Computed tomography, Liver, Field of view 387x387 mm

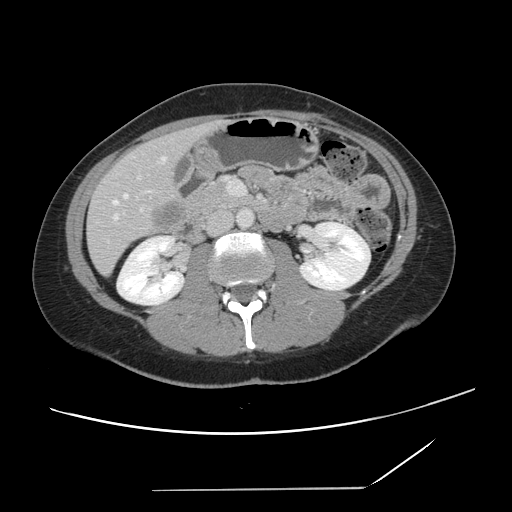

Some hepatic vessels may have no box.
{"liver_tumor": ["154 201 185 228"], "hepatic_vessel": ["107 241 108 242", "158 157 165 163", "113 201 117 204", "147 190 152 197", "124 194 127 197", "141 208 143 210", "137 176 140 178", "112 215 117 220"]}